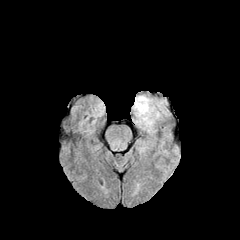
FLAIR MR image.
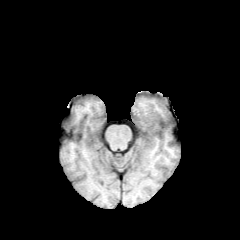
T1-weighted MR.
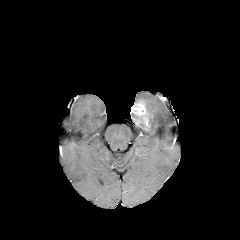
Post-contrast T1-weighted MR.
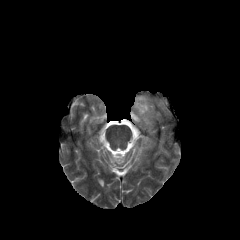
T2-weighted magnetic resonance of the same slice.
Brain
Enhancing tumor at [132, 102, 145, 115].
Non-enhancing tumor core at [134, 99, 155, 126].
Edema at [134, 94, 169, 127], [137, 141, 149, 154].